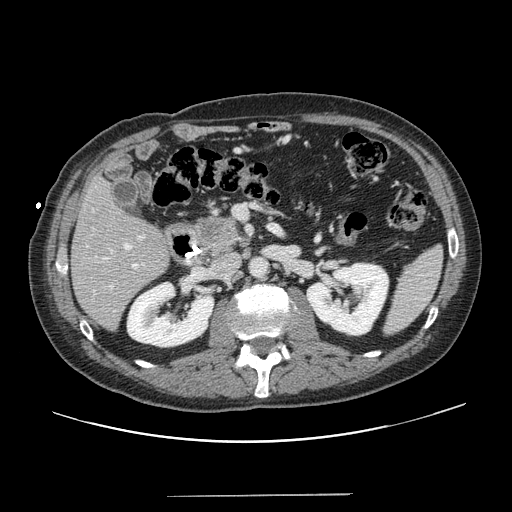 Abdomen; 512x512; Computed tomography
The pancreas is located at 191 214 243 257. The pancreatic tumor lies within 196 214 235 243.